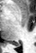 36x53; MRI
posterior_hippocampus:
  - (x1=13, y1=44, x2=20, y2=46)